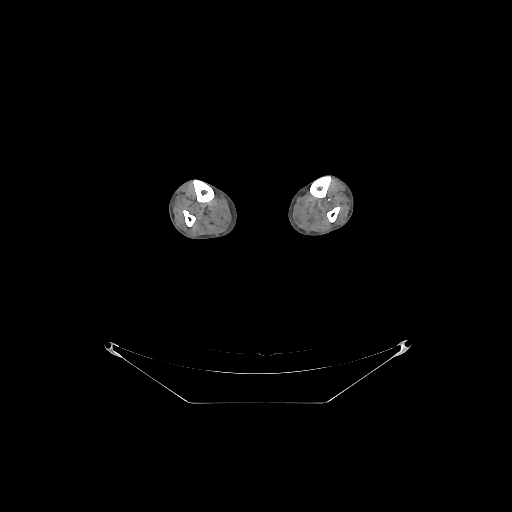 CT slice
Bone — 310 176 331 197, 327 207 339 222, 183 210 195 226, 193 180 213 202.